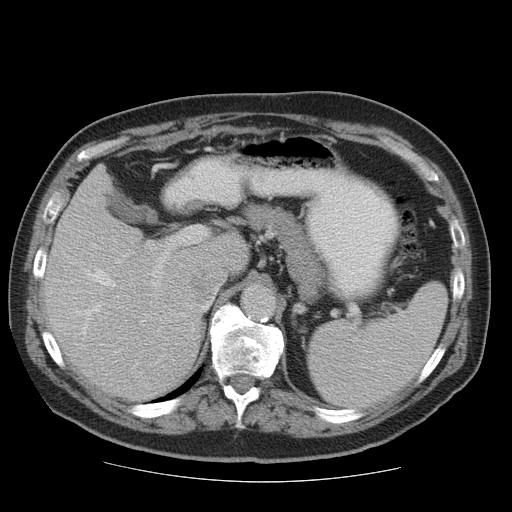 Abdomen, CT slice
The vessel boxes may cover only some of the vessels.
Principal 15 of 24 hepatic vessel regions at (left=148, top=227, right=199, bottom=285), (left=86, top=269, right=114, bottom=286), (left=146, top=241, right=156, bottom=254), (left=71, top=302, right=100, bottom=316), (left=115, top=259, right=121, bottom=263), (left=75, top=318, right=90, bottom=339), (left=124, top=250, right=134, bottom=256), (left=150, top=294, right=157, bottom=297), (left=186, top=322, right=194, bottom=330), (left=145, top=314, right=151, bottom=318), (left=156, top=321, right=164, bottom=331), (left=137, top=351, right=142, bottom=358), (left=134, top=359, right=139, bottom=366), (left=200, top=301, right=210, bottom=309), (left=181, top=303, right=196, bottom=310).